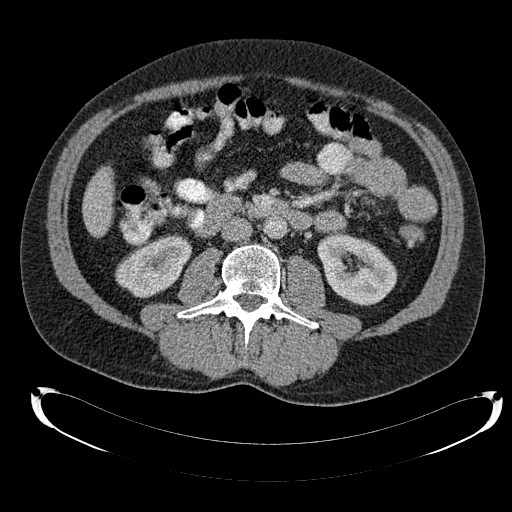
Liver; CT
<segmentation>
  <liver>83:169:112:236</liver>
  <kidney>318:234:396:304, 117:237:190:296</kidney>
</segmentation>